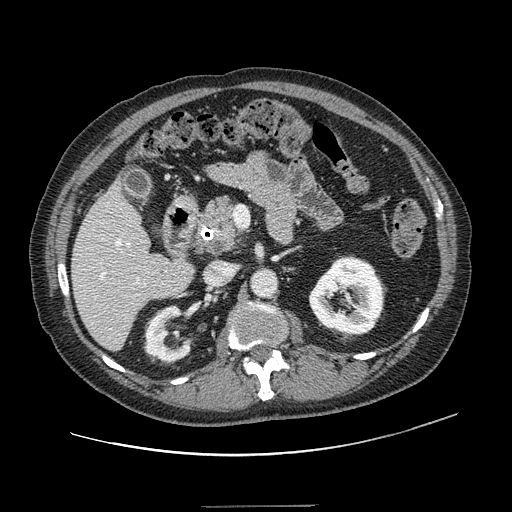 CT image; Abdomen
pancreas: (195,195,238,255) | pancreatic tumor: (211,239,227,254)